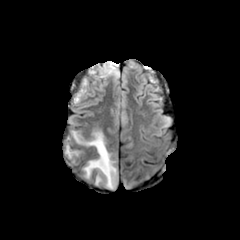
FLAIR magnetic resonance.
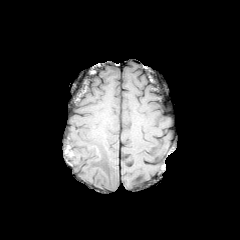
T1-weighted MRI of the same slice.
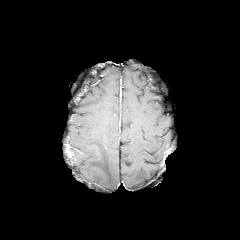
Post-contrast T1-weighted MRI.
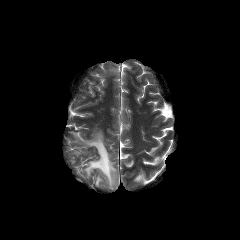
T2-weighted MR.
Edema: left=72, top=130, right=118, bottom=189; left=104, top=66, right=119, bottom=77.